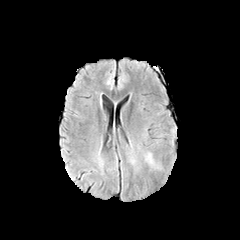
FLAIR MR.
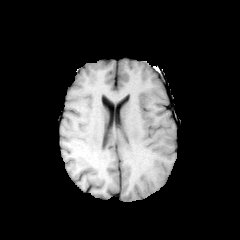
T1-weighted MR image.
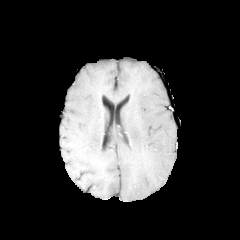
Post-contrast T1-weighted MR.
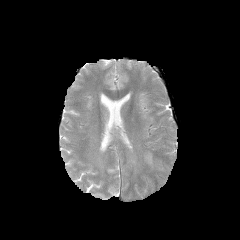
T2-weighted MR.
Head
<segmentation>
  <edema>(143, 152, 161, 169)</edema>
</segmentation>